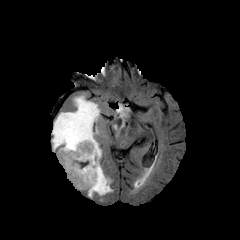
FLAIR MR image.
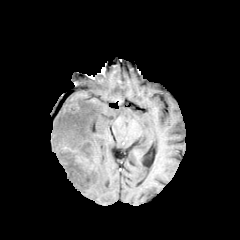
T1-weighted magnetic resonance.
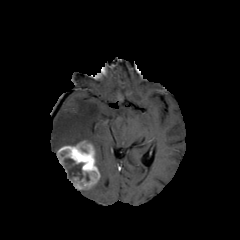
Same slice, post-contrast T1-weighted MRI.
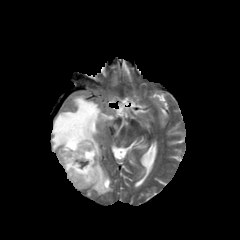
Same slice, T2-weighted MR.
Head
Segmented structures:
* enhancing tumor: rect(56, 141, 100, 189)
* non-enhancing tumor core: rect(64, 158, 82, 179)
* edema: rect(108, 121, 124, 135); rect(52, 95, 113, 197); rect(113, 107, 127, 118)